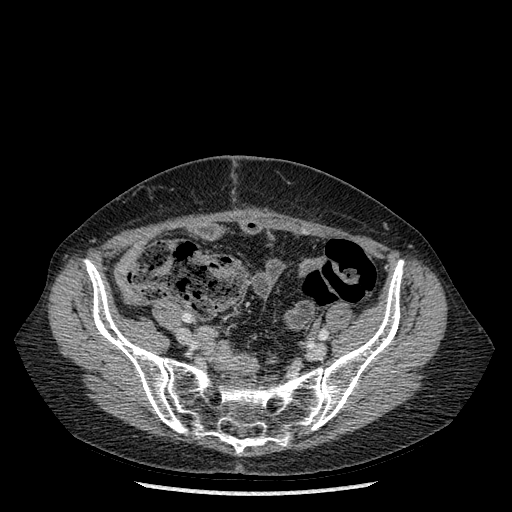
CT scan slice
{"bone": ["[84,259,403,455]"]}